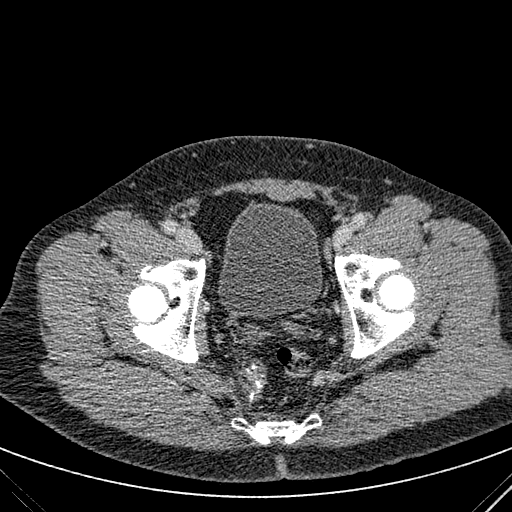
Computed tomography | 512x512
The urinary bladder appears at left=217, top=200, right=323, bottom=316.